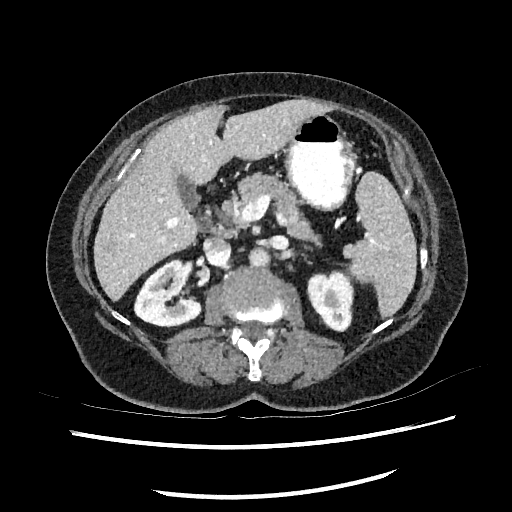

Computed tomography

focal_liver_lesion:
  - rect(102, 240, 115, 253)
liver:
  - rect(94, 100, 327, 299)
kidney:
  - rect(308, 273, 351, 329)
  - rect(135, 261, 200, 325)